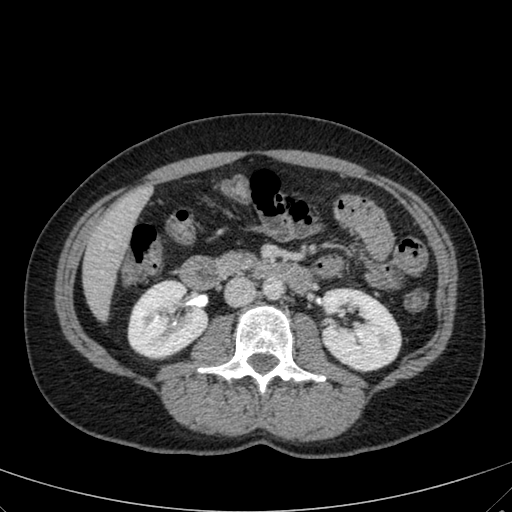 CT slice. Image size 512x512.

kidney:
  - (129,281,206,357)
  - (323,289,399,370)
liver:
  - (83,199,137,320)